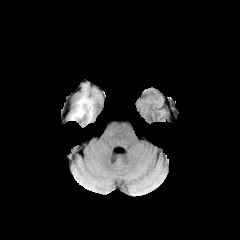
FLAIR MR.
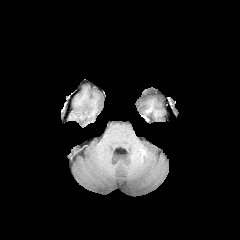
T1-weighted magnetic resonance.
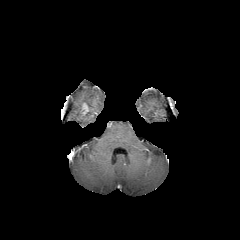
Post-contrast T1-weighted MR.
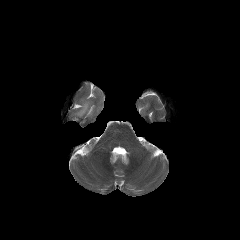
T2-weighted MRI of the same slice.
Findings:
- edema: 71 93 94 119